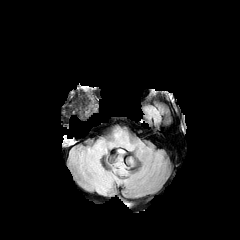
FLAIR magnetic resonance.
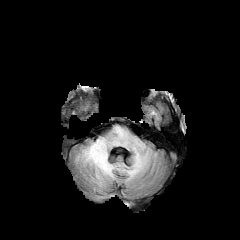
Same slice, T1-weighted MR.
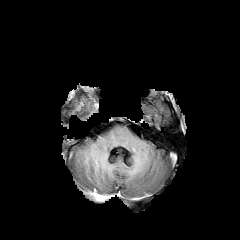
Post-contrast T1-weighted magnetic resonance.
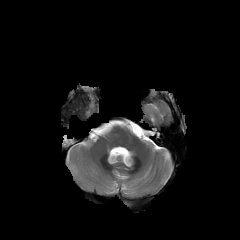
Same slice, T2-weighted MR image.
edema:
  - bbox(94, 178, 111, 191)